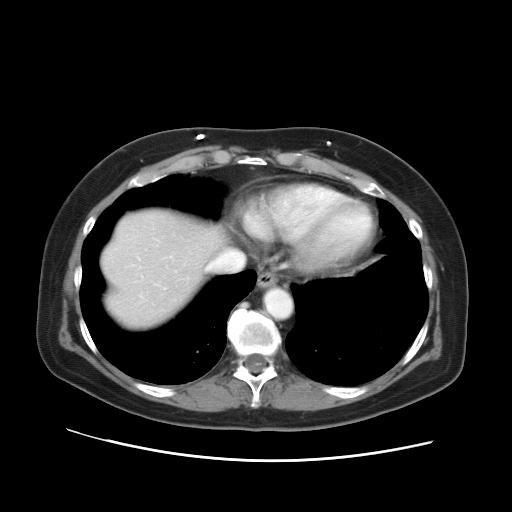

512x512; CT
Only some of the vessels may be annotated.
The hepatic vessel lies within x1=207 y1=251 x2=243 y2=269.